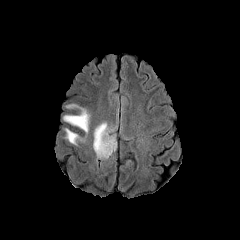
FLAIR MR.
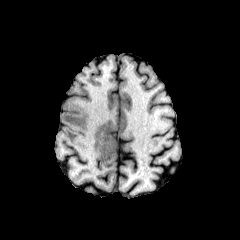
T1-weighted MR of the same slice.
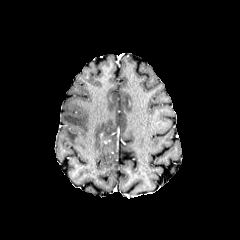
Post-contrast T1-weighted MR image.
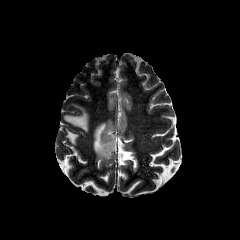
T2-weighted MR image of the same slice.
Brain
Edema = [x1=65, y1=128, x2=78, y2=145], [x1=63, y1=107, x2=89, y2=132], [x1=93, y1=122, x2=116, y2=157].